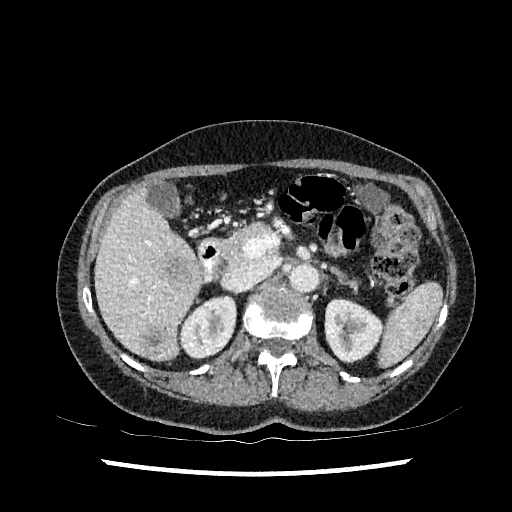

CT scan slice; 512x512; Liver

liver:
  - <box>95,187,199,359</box>
kidney:
  - <box>325,300,381,361</box>
  - <box>181,297,235,357</box>
focal_liver_lesion:
  - <box>140,327,174,356</box>
  - <box>163,258,196,284</box>